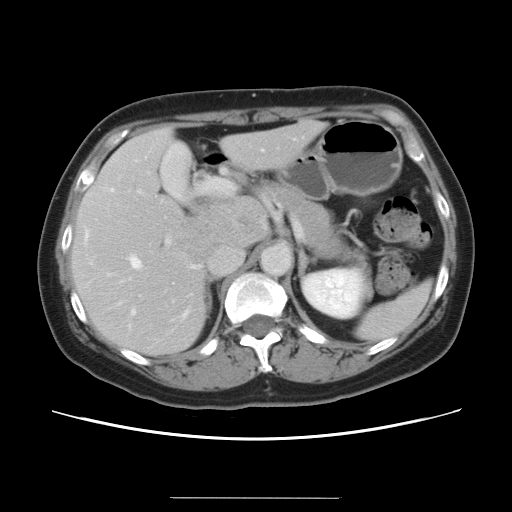 CT. 512x512 px. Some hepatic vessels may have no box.
The most prominent 15 hepatic vessel regions (of 17) are bounded by {"x1": 183, "y1": 311, "x2": 187, "y2": 316}, {"x1": 129, "y1": 325, "x2": 130, "y2": 328}, {"x1": 111, "y1": 189, "x2": 112, "y2": 191}, {"x1": 209, "y1": 179, "x2": 233, "y2": 190}, {"x1": 130, "y1": 256, "x2": 140, "y2": 268}, {"x1": 131, "y1": 310, "x2": 135, "y2": 314}, {"x1": 198, "y1": 186, "x2": 207, "y2": 193}, {"x1": 165, "y1": 238, "x2": 170, "y2": 244}, {"x1": 89, "y1": 262, "x2": 91, "y2": 264}, {"x1": 137, "y1": 191, "x2": 141, "y2": 193}, {"x1": 191, "y1": 265, "x2": 200, "y2": 268}, {"x1": 85, "y1": 228, "x2": 88, "y2": 241}, {"x1": 118, "y1": 302, "x2": 121, "y2": 304}, {"x1": 293, "y1": 138, "x2": 295, "y2": 140}, {"x1": 261, "y1": 149, "x2": 262, "y2": 151}. The liver tumor appears at {"x1": 177, "y1": 198, "x2": 263, "y2": 262}.